512x512 | Abdomen | Slice index 20 | CT scan slice 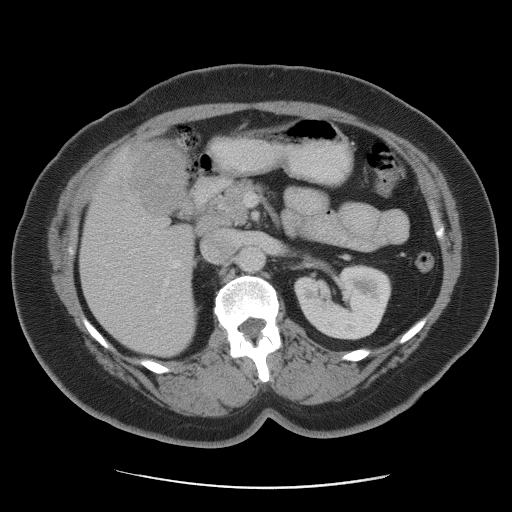 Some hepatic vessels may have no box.
Liver tumor — <bbox>129, 144, 184, 213</bbox>.